FLAIR MRI.
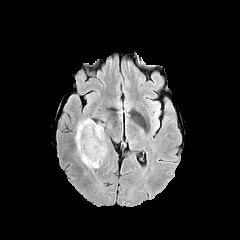
T1-weighted MR image.
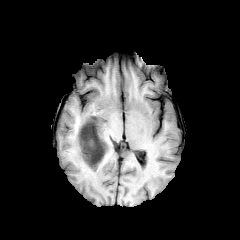
Post-contrast T1-weighted MR.
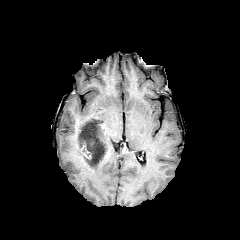
T2-weighted MR.
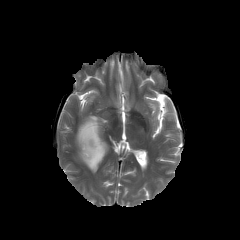
The non-enhancing tumor core is located at l=78, t=120, r=104, b=165. The enhancing tumor lies within l=81, t=143, r=90, b=159. 3 edema regions appear at l=75, t=117, r=91, b=159; l=82, t=122, r=108, b=171; l=150, t=102, r=157, b=113.